Field of view 496x496 mm | Slice 388/537 | CT image

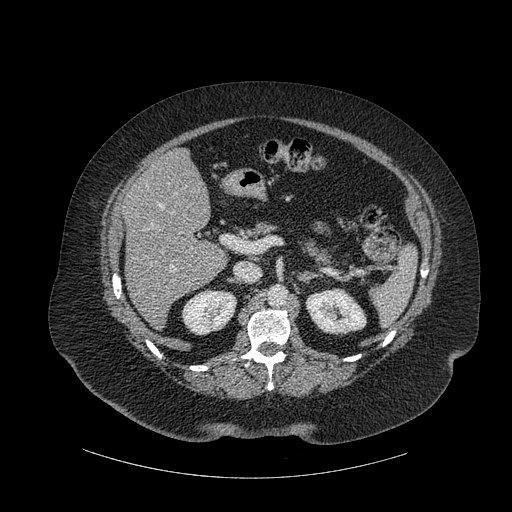
kidney: box=[306, 289, 365, 333]; box=[183, 291, 236, 334] | liver: box=[122, 149, 227, 330] | bone: box=[383, 331, 395, 345]; box=[146, 340, 161, 357]; box=[190, 365, 207, 371]; box=[241, 310, 289, 390]; box=[113, 275, 120, 298]; box=[344, 354, 360, 361]